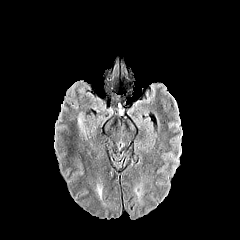
FLAIR MR image.
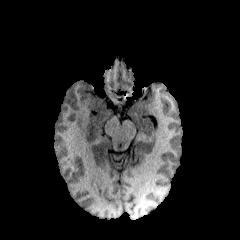
Same slice, T1-weighted magnetic resonance.
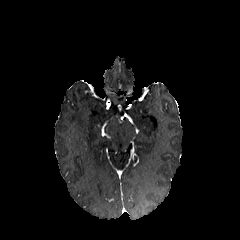
Same slice, post-contrast T1-weighted MR image.
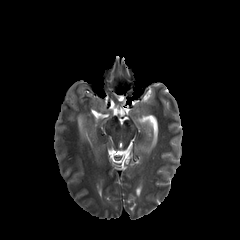
T2-weighted MR.
Head.
{"edema": ["(78, 117, 85, 135)"]}